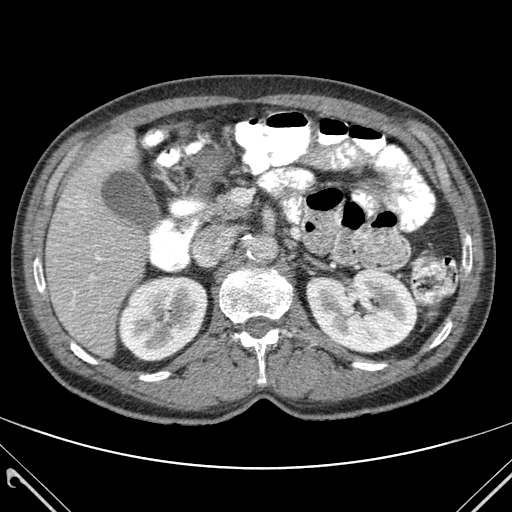
Computed tomography
8 bone regions are located at x1=235 y1=329 x2=278 y2=382, x1=140 y1=372 x2=169 y2=381, x1=353 y1=362 x2=385 y2=370, x1=34 y1=259 x2=44 y2=291, x1=463 y1=236 x2=471 y2=270, x1=431 y1=322 x2=451 y2=347, x1=71 y1=343 x2=96 y2=363, x1=220 y1=269 x2=291 y2=322. 2 kidney regions are bounded by x1=120 y1=278 x2=206 y2=359, x1=307 y1=269 x2=416 y2=351. The liver lies within x1=46 y1=131 x2=150 y2=358.